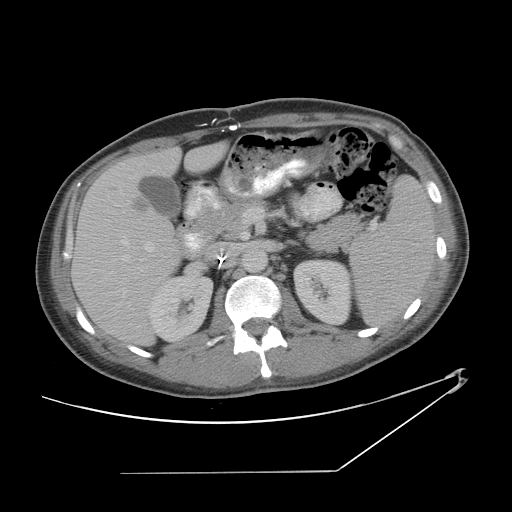 Image size 512x512. CT.

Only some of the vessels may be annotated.
hepatic_vessel:
  - 120 189 123 194
  - 123 211 124 212
  - 115 204 117 205
  - 152 169 154 171
  - 123 289 126 296
  - 124 255 129 260
  - 146 243 153 251
  - 122 239 129 244
liver_tumor:
  - 132 197 149 211